FLAIR MR.
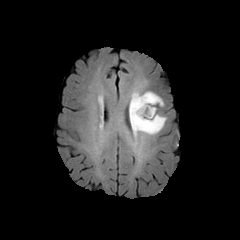
T1-weighted MRI.
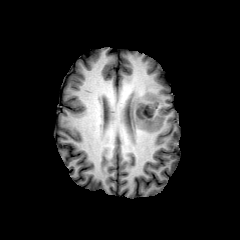
Post-contrast T1-weighted MR.
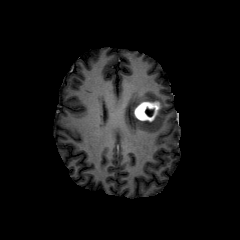
T2-weighted magnetic resonance.
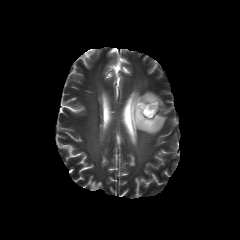
Head
The enhancing tumor lies within 133:100:160:122. The non-enhancing tumor core is bounded by 145:108:153:116. The edema appears at 129:90:166:136.